CT slice 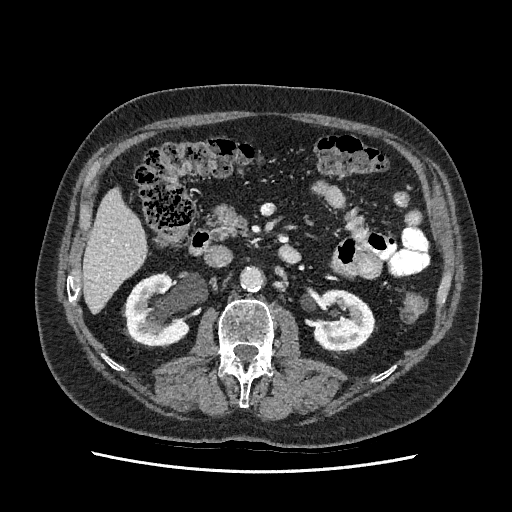 2 kidney regions are located at [308,291,373,349], [126,275,188,345]. The liver is at [83,187,146,312].